Abdomen. Slice 421 of 624. CT scan slice.

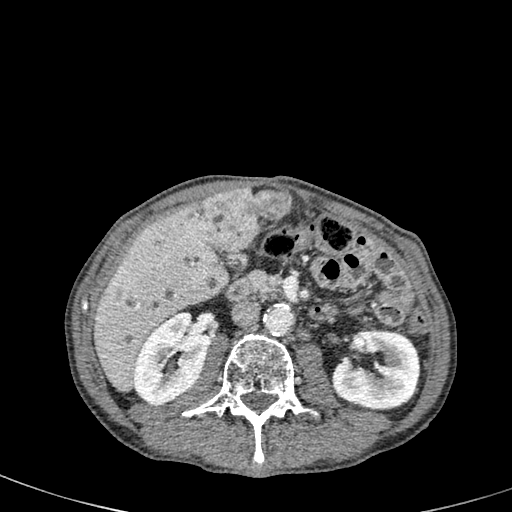
2 kidney regions appear at (left=333, top=331, right=418, bottom=408), (left=133, top=313, right=212, bottom=405). 2 liver lesion regions are bounded by (left=191, top=188, right=290, bottom=251), (left=111, top=288, right=121, bottom=298). The liver is at (left=93, top=204, right=228, bottom=391).